Magnetic resonance.

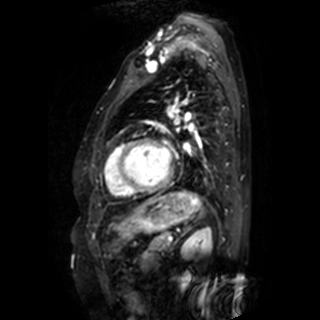

Segmented structures:
* left atrium: [x1=163, y1=148, x2=169, y2=159]